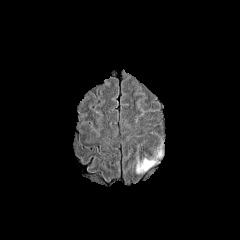
FLAIR MRI.
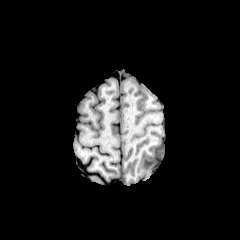
T1-weighted MR.
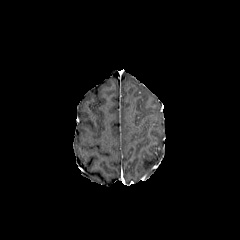
Post-contrast T1-weighted MR.
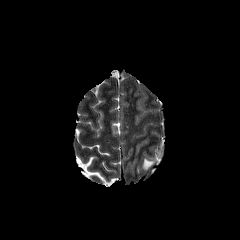
T2-weighted MR image.
Brain.
Findings:
• edema: 137,159,153,172